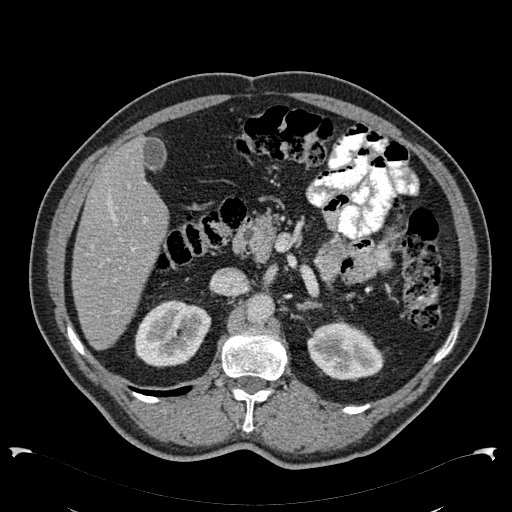
CT image
Annotated regions:
- liver: <bbox>72, 134, 167, 349</bbox>
- kidney: <bbox>307, 322, 383, 379</bbox>, <bbox>135, 300, 210, 366</bbox>